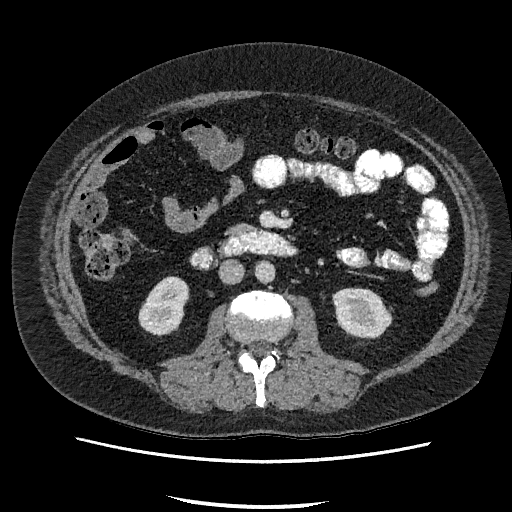 CT scan slice; Abdomen; Image size 512x512
2 kidney regions are bounded by bbox(334, 289, 389, 336); bbox(139, 277, 187, 333).